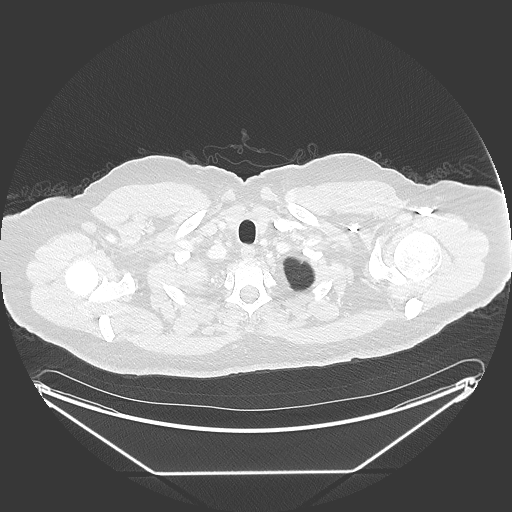

CT.
The lung tumor appears at 187:261:208:279.